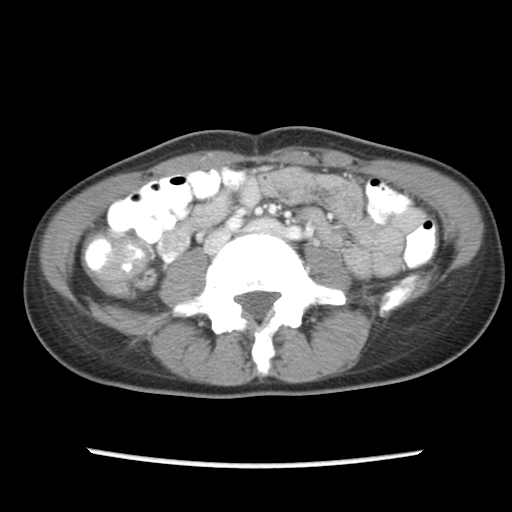
512x512; CT

The colon tumor lies within region(80, 233, 151, 295).